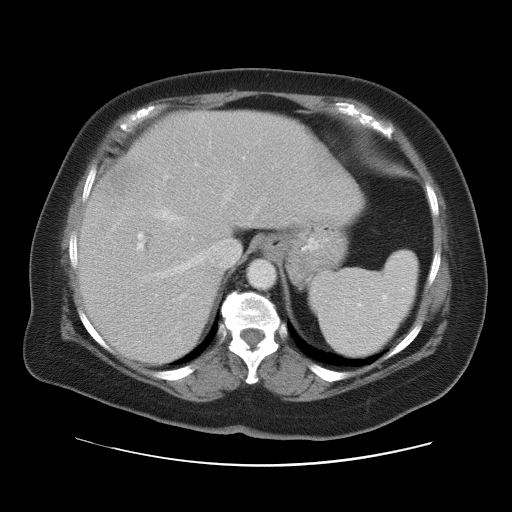

CT image
Spleen = 311, 252, 418, 358.